240x240
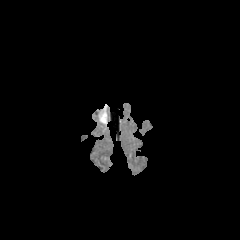
FLAIR MR.
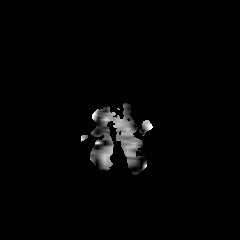
T1-weighted MR.
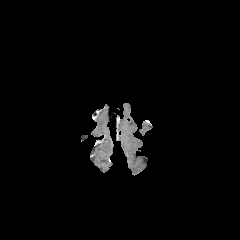
Post-contrast T1-weighted magnetic resonance.
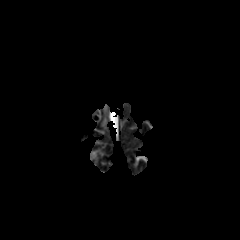
T2-weighted MR.
{
  "edema": [
    "rect(98, 106, 107, 124)"
  ]
}